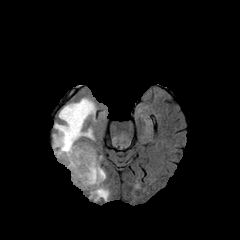
FLAIR MR.
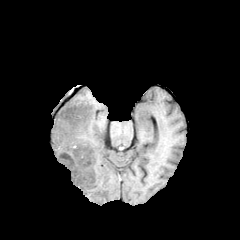
T1-weighted MR of the same slice.
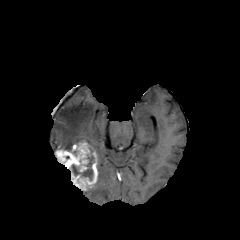
Post-contrast T1-weighted MR image.
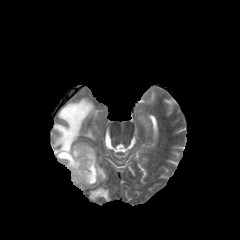
T2-weighted MR image of the same slice.
enhancing tumor: box(55, 142, 98, 190) | edema: box(89, 163, 110, 200); box(53, 97, 96, 149) | non-enhancing tumor core: box(82, 157, 93, 179)